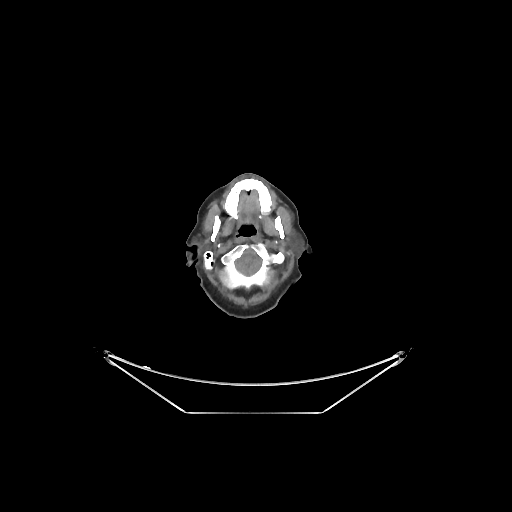

CT scan slice, Head
brain:
  - 234:248:262:276